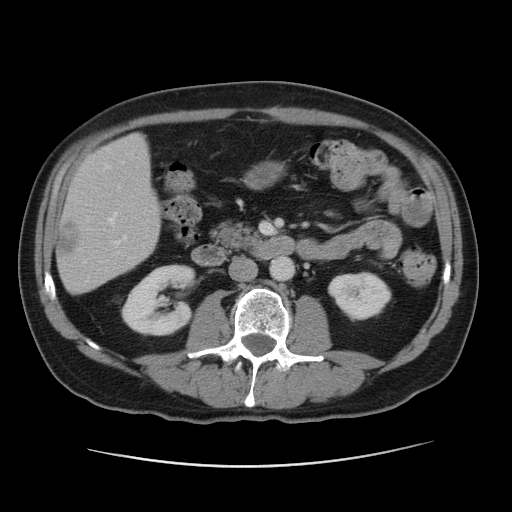 CT
Focal liver lesion: bounding box 58 222 81 254.
Liver: bounding box 58 139 155 291.
Kidney: bounding box 123 265 192 334, 328 272 391 321.